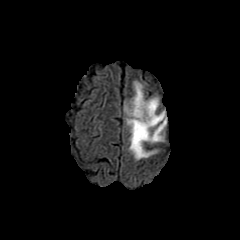
FLAIR MR.
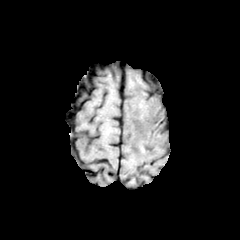
T1-weighted MR image.
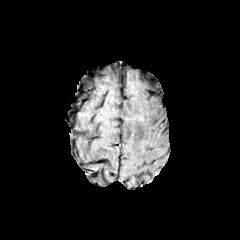
Same slice, post-contrast T1-weighted magnetic resonance.
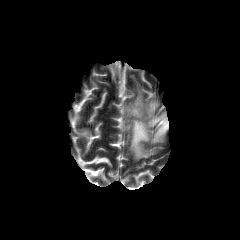
T2-weighted MRI of the same slice.
Brain.
The non-enhancing tumor core appears at rect(134, 113, 142, 124). The edema is bounded by rect(123, 83, 167, 159).